Slice index 236 | CT slice

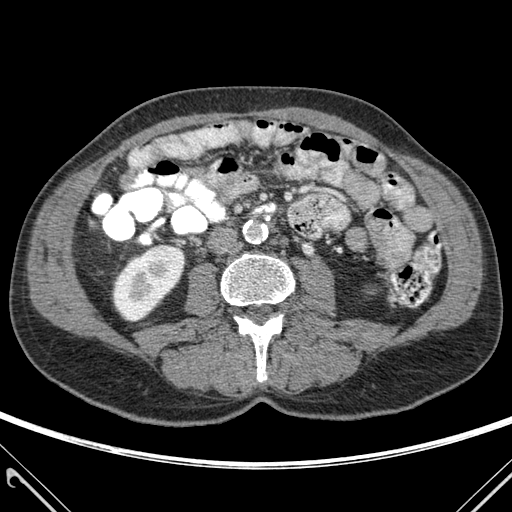 kidney: x1=114 y1=246 x2=183 y2=320 | bone: x1=234 y1=314 x2=283 y2=381, x1=221 y1=254 x2=294 y2=305